T2-weighted MRI.
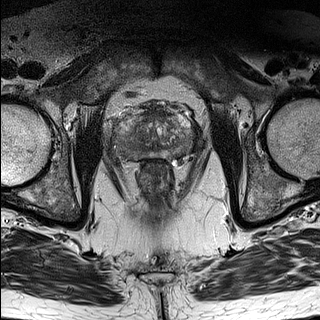
ADC magnetic resonance.
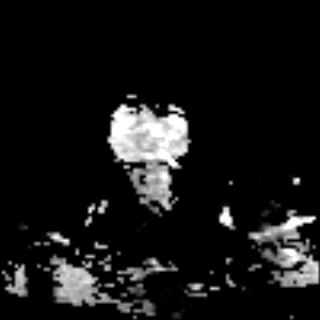
<segmentation>
  <prostate>[115, 115, 198, 158]</prostate>
</segmentation>